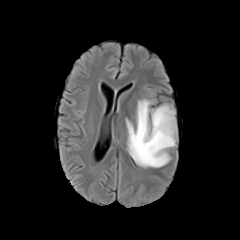
FLAIR MR.
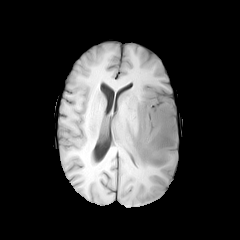
Same slice, T1-weighted MRI.
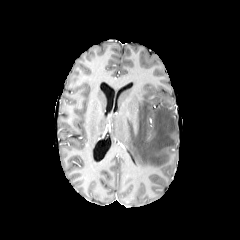
Post-contrast T1-weighted magnetic resonance.
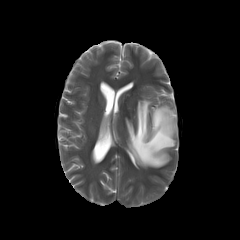
T2-weighted MRI.
Head
• edema: rect(125, 95, 178, 168)